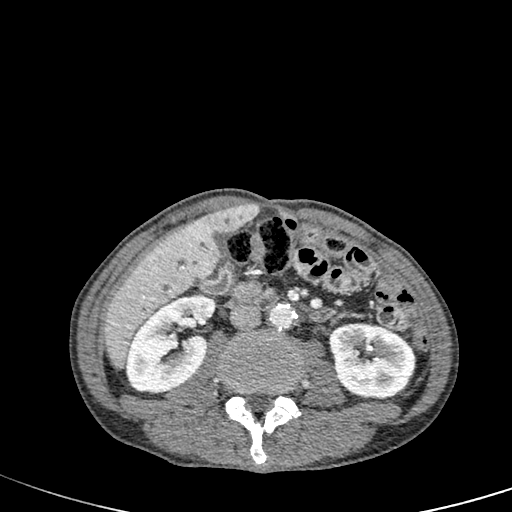
CT slice | 512x512 px
Kidney = rect(330, 324, 414, 397); rect(126, 296, 214, 392).
Hepatic lesion = rect(215, 204, 258, 233).
Liver = rect(104, 210, 224, 369).